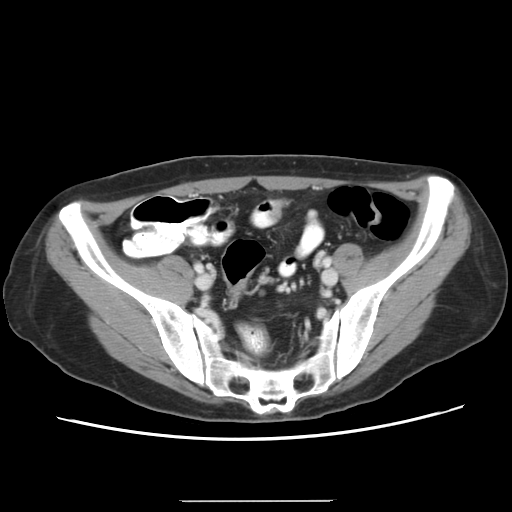
512x512 px; CT

Colon tumor: [222, 267, 256, 298].